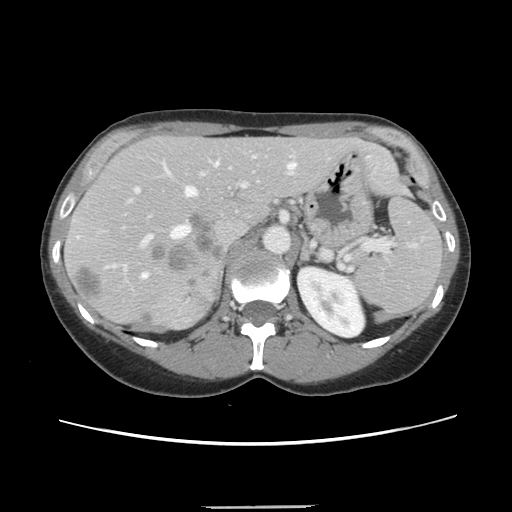

Image size 512x512 | CT
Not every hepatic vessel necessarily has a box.
15 hepatic vessel regions are bounded by <bbox>163, 164, 166, 171</bbox>, <bbox>105, 265, 107, 267</bbox>, <bbox>213, 161, 218, 166</bbox>, <bbox>241, 183, 245, 186</bbox>, <bbox>128, 200, 130, 201</bbox>, <bbox>253, 156, 254, 157</bbox>, <bbox>170, 224, 189, 237</bbox>, <bbox>134, 187, 138, 192</bbox>, <bbox>122, 264, 126, 269</bbox>, <bbox>200, 173, 203, 174</bbox>, <bbox>141, 234, 151, 245</bbox>, <bbox>185, 186, 195, 196</bbox>, <bbox>111, 265, 114, 266</bbox>, <bbox>287, 162, 295, 173</bbox>, <bbox>141, 273, 146, 277</bbox>. 2 liver tumor regions are located at <bbox>78, 267, 100, 299</bbox>, <bbox>168, 245, 190, 270</bbox>.